Slice 99/155 | 240x240 px
FLAIR MR.
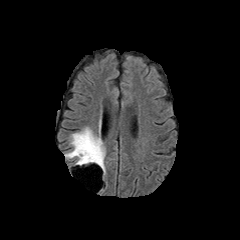
T1-weighted MR.
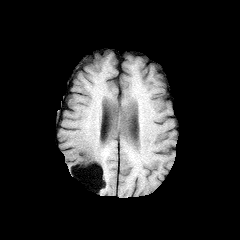
Post-contrast T1-weighted MR image.
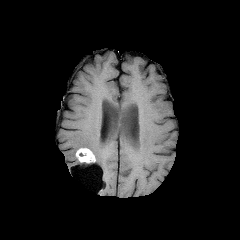
T2-weighted MR.
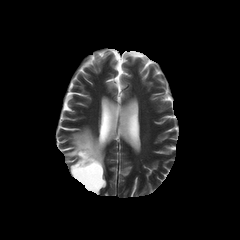
The non-enhancing tumor core lies within <bbox>76, 147, 103, 169</bbox>. The edema is located at <bbox>64, 126, 107, 179</bbox>. The enhancing tumor is at <bbox>76, 148, 96, 162</bbox>.